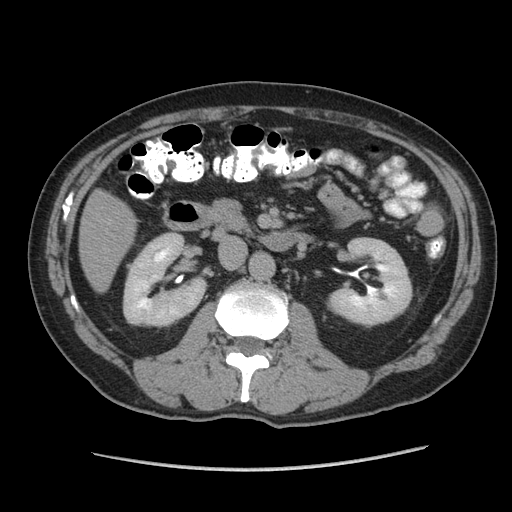

Computed tomography. 512x512 px.

Pancreas at {"x1": 211, "y1": 198, "x2": 243, "y2": 223}.